FLAIR MR image.
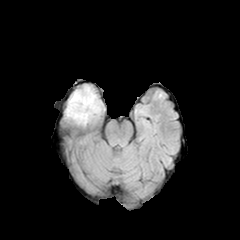
T1-weighted magnetic resonance.
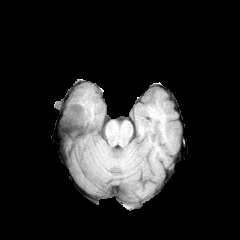
Post-contrast T1-weighted MRI.
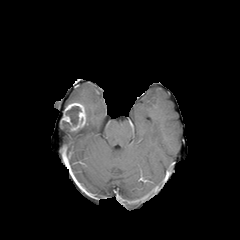
T2-weighted MR.
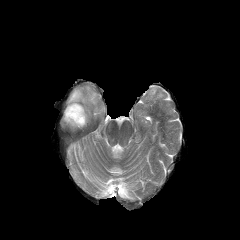
Brain
enhancing tumor: x1=59 y1=103 x2=86 y2=130 | non-enhancing tumor core: x1=66 y1=106 x2=80 y2=125 | edema: x1=67 y1=84 x2=105 y2=126